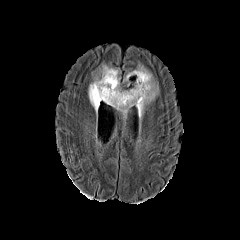
FLAIR MR image.
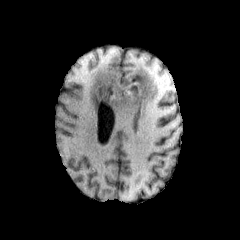
T1-weighted magnetic resonance.
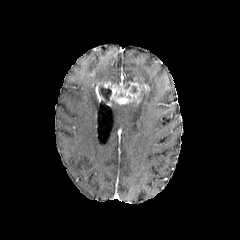
Post-contrast T1-weighted MR image of the same slice.
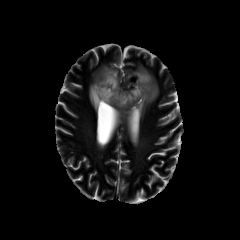
T2-weighted magnetic resonance.
Head | 240x240
Findings:
- non-enhancing tumor core: l=97, t=82, r=112, b=102; l=130, t=85, r=138, b=94
- edema: l=126, t=64, r=159, b=121; l=89, t=64, r=121, b=117; l=112, t=102, r=133, b=117
- enhancing tumor: l=95, t=82, r=103, b=101; l=103, t=78, r=150, b=104